Computed tomography. Slice 189/216.
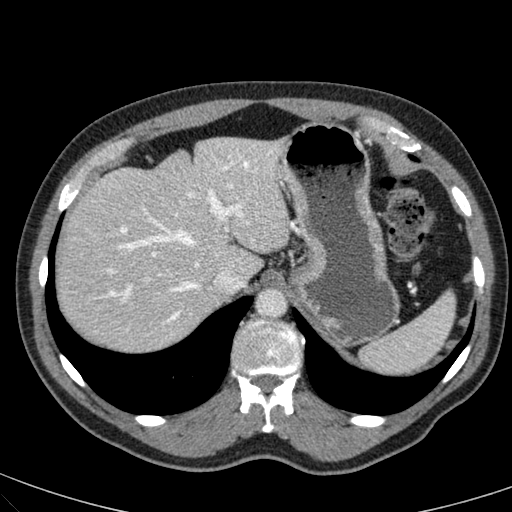
The liver appears at <bbox>58, 135, 289, 351</bbox>.